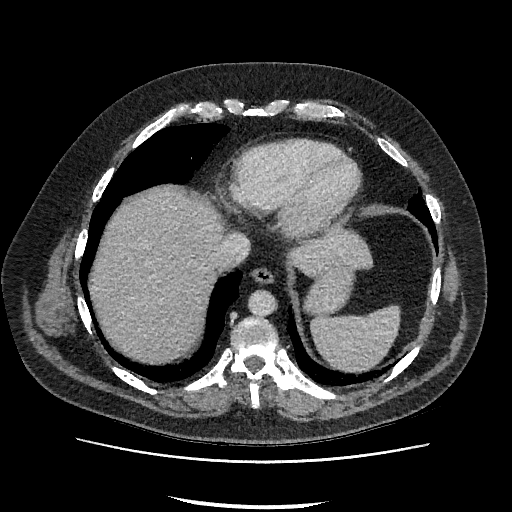
512x512. Abdomen. CT. liver:
  - box(91, 190, 223, 360)
  - box(290, 232, 371, 275)